Field of view 37 mm wide, 1.00 mm slice spacing | Slice 18/40 | Hippocampus | 37x50 px | MRI
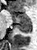
The anterior hippocampus is located at <bbox>11, 12, 30, 23</bbox>. The posterior hippocampus lies within <bbox>15, 24, 31, 33</bbox>.